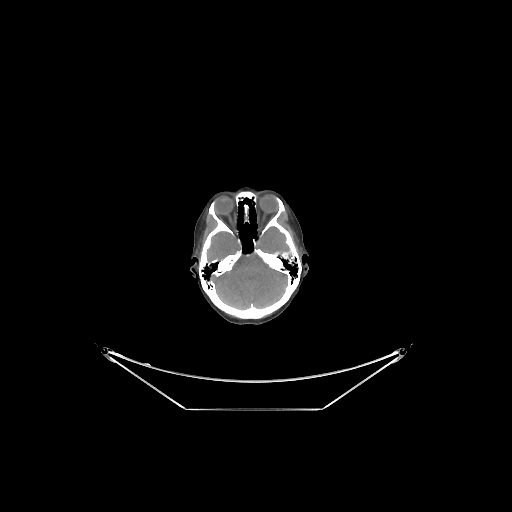

CT slice. Head.

<segmentation>
  <brain>207:226:292:309, 206:231:241:263</brain>
</segmentation>